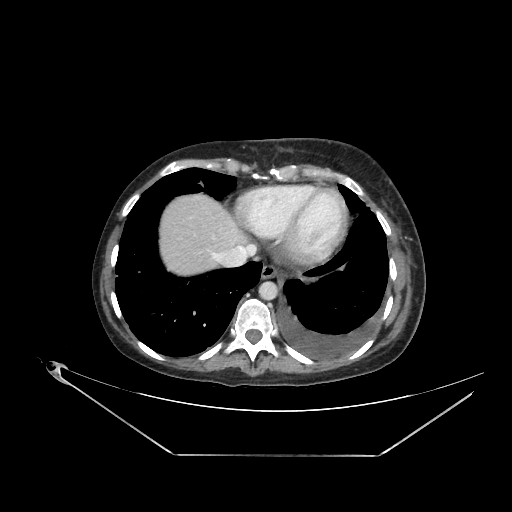
Computed tomography | Liver
The liver is bounded by <box>162,195,249,278</box>.